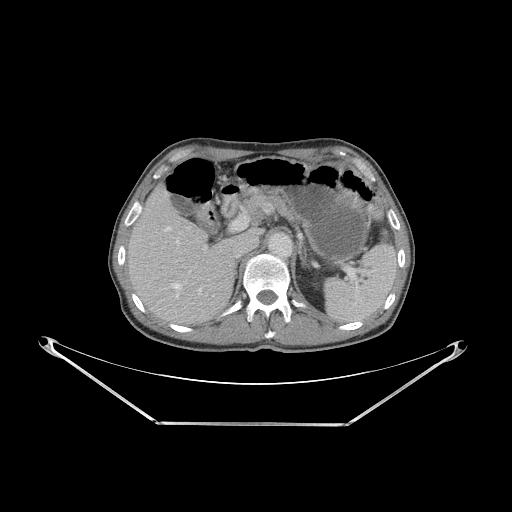

CT image.

9 bone regions are located at l=385, t=294, r=394, b=308; l=132, t=294, r=144, b=311; l=340, t=322, r=361, b=329; l=388, t=211, r=399, b=229; l=118, t=246, r=124, b=264; l=243, t=254, r=289, b=321; l=170, t=324, r=191, b=331; l=125, t=206, r=139, b=225; l=398, t=250, r=404, b=266. The liver lies within l=129, t=186, r=262, b=325.